Computed tomography, 512x512 px

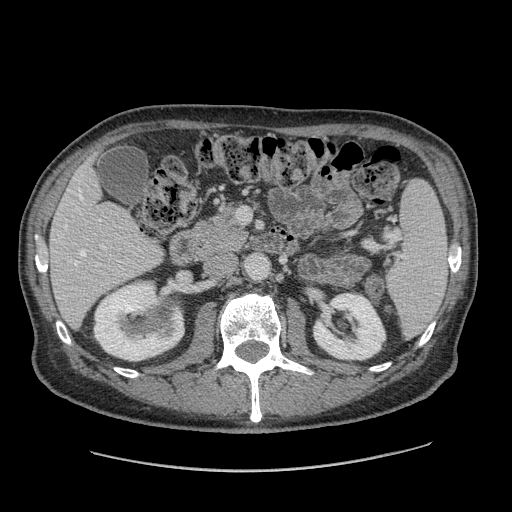

- pancreas: [199,207,246,249]